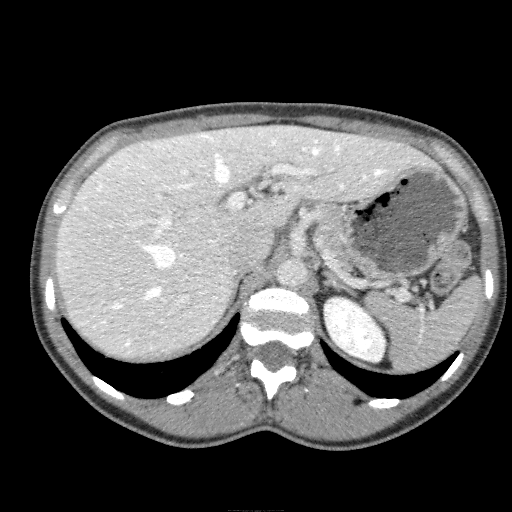

CT slice; 512x512 px

Liver: bbox(55, 124, 434, 358).
Kidney: bbox(325, 298, 384, 361).